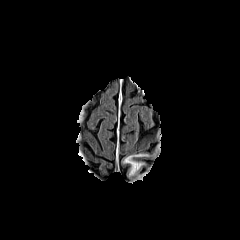
FLAIR MR image.
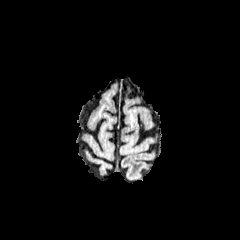
T1-weighted magnetic resonance.
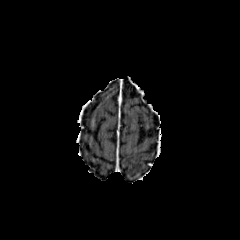
Post-contrast T1-weighted MR image of the same slice.
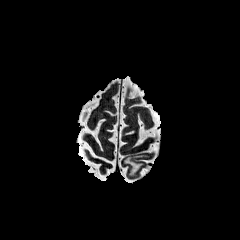
Same slice, T2-weighted MR.
Head
edema: l=123, t=154, r=148, b=175